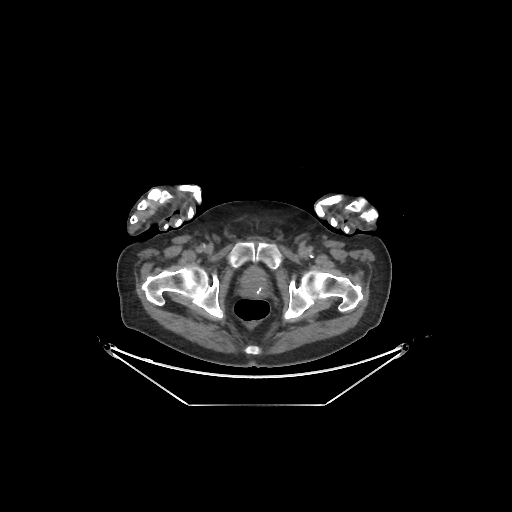

CT image. Annotated regions:
- bone: (360,209,377,221), (315,195,341,216), (178,185,200,202), (246,347,258,353), (188,207,193,218), (285,270,362,319), (130,215,137,223), (142,266,222,317), (137,189,172,209), (229,243,281,268), (345,199,366,211)